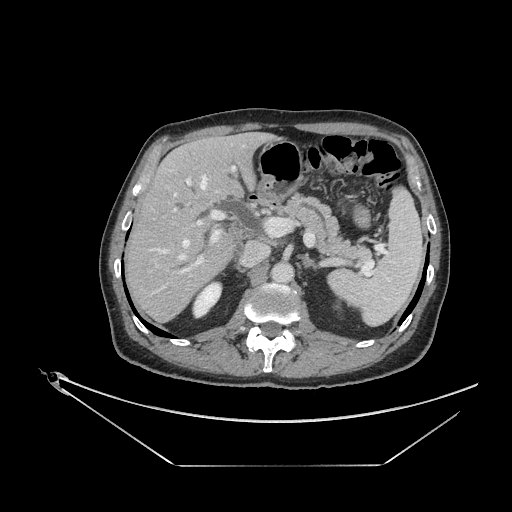 CT

pancreas: rect(285, 195, 371, 259)